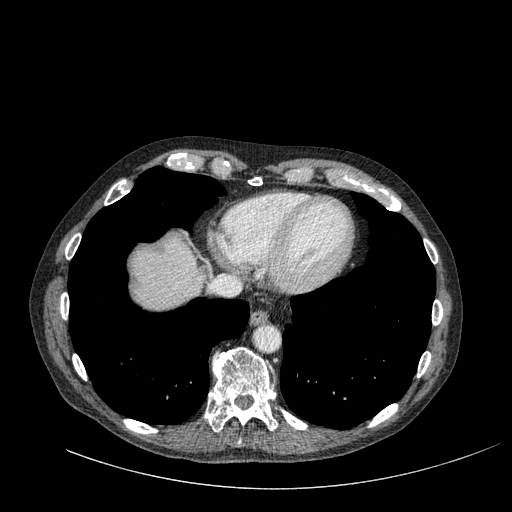 Computed tomography. Image size 512x512. liver: [131, 239, 202, 309]